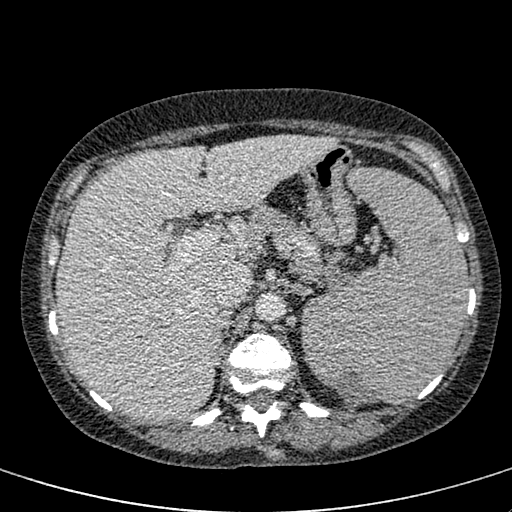
CT image, Image size 512x512

Liver — [58, 137, 335, 419].